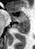
MR image.

anterior_hippocampus:
  - (x1=12, y1=12, x2=29, y2=21)
posterior_hippocampus:
  - (x1=14, y1=21, x2=29, y2=33)